Slice index 118; Brain
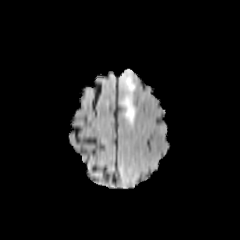
FLAIR MRI.
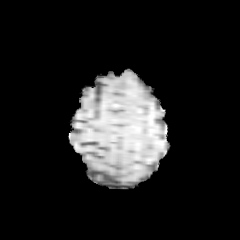
Same slice, T1-weighted MR.
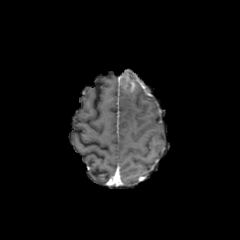
Post-contrast T1-weighted MRI.
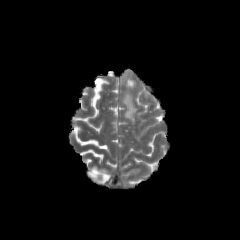
T2-weighted MR of the same slice.
Enhancing tumor — 120 72 136 92.
Edema — 120 93 137 123.